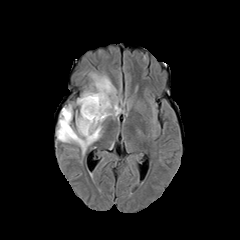
FLAIR MR image.
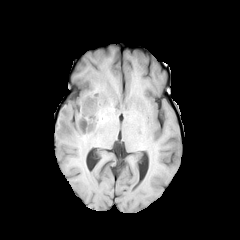
Same slice, T1-weighted magnetic resonance.
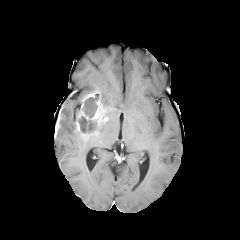
Post-contrast T1-weighted magnetic resonance of the same slice.
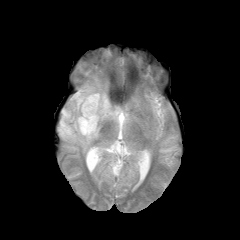
Same slice, T2-weighted MRI.
Edema at bbox=[80, 72, 127, 119]; bbox=[57, 102, 103, 154].
Enhancing tumor at bbox=[81, 91, 107, 122].
Non-enhancing tumor core at bbox=[76, 102, 107, 134]; bbox=[83, 94, 109, 117].